Liver, CT slice 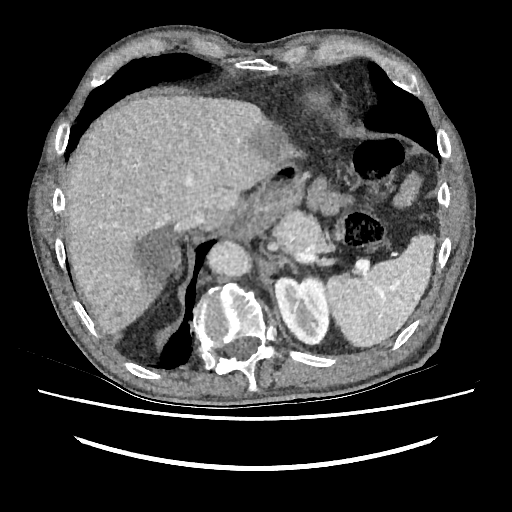

{
  "kidney": [
    "box=[275, 278, 328, 343]"
  ],
  "liver": [
    "box=[67, 95, 300, 332]"
  ],
  "hepatic_lesion": [
    "box=[249, 123, 284, 158]",
    "box=[125, 223, 176, 293]"
  ]
}